CT slice. 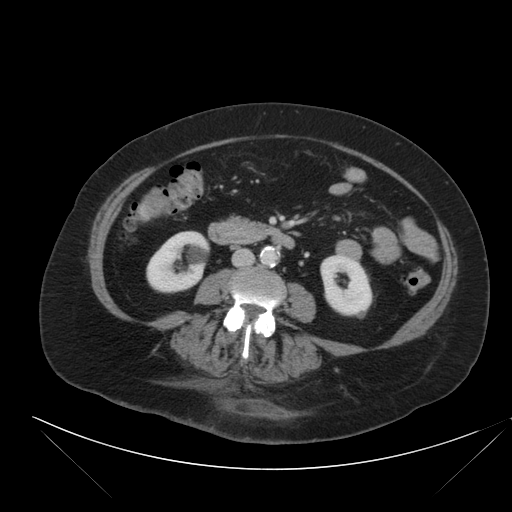 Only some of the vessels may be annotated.
The liver tumor is located at 143:196:167:218.